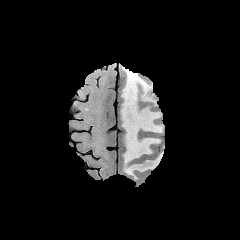
FLAIR MR.
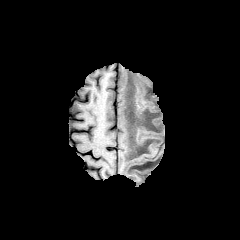
T1-weighted MR.
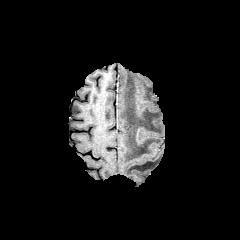
Post-contrast T1-weighted MRI.
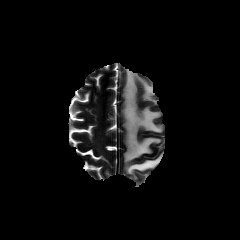
T2-weighted MR image.
{
  "edema": [
    "121:68:161:179"
  ]
}